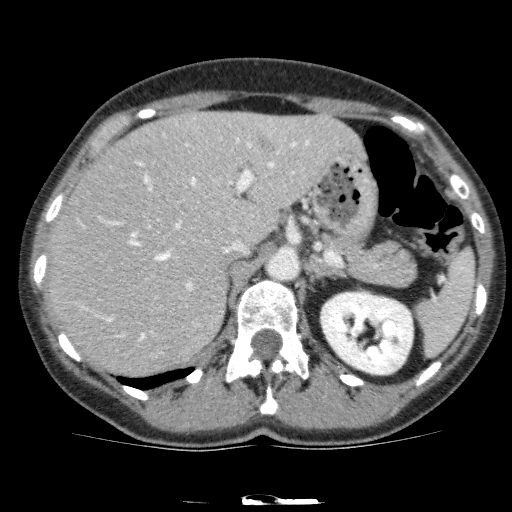 CT scan slice. Abdomen. 512x512.

Kidney: <bbox>321, 293, 412, 373</bbox>.
Focal liver lesion: <bbox>256, 134, 274, 151</bbox>.
Liver: <bbox>46, 111, 367, 373</bbox>.